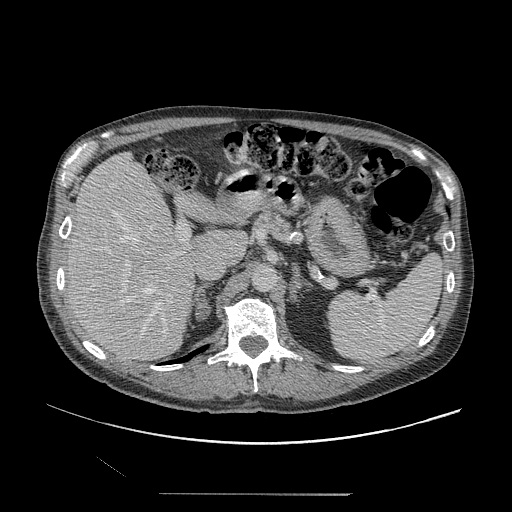

512x512 px. CT slice. The pancreas lies within [x1=251, y1=208, x2=303, y2=245].